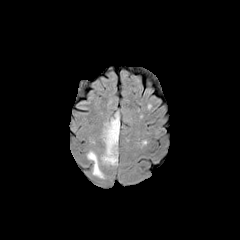
FLAIR magnetic resonance.
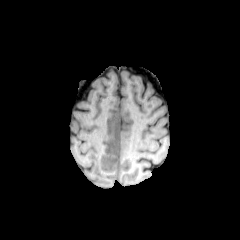
T1-weighted MRI.
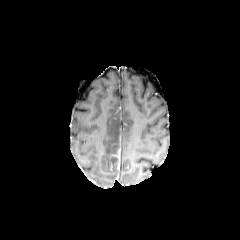
Post-contrast T1-weighted MR of the same slice.
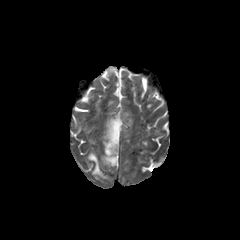
T2-weighted magnetic resonance.
Image size 240x240; Brain
Edema = (101, 112, 119, 165), (87, 151, 104, 178).
Enhancing tumor = (113, 149, 120, 166).
Non-enhancing tumor core = (110, 147, 118, 166).